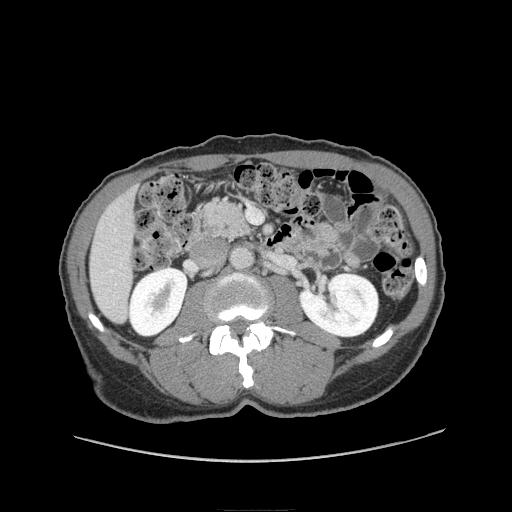 Computed tomography, Abdomen
<segmentation>
  <pancreas><box>204,200,253,239</box></pancreas>
</segmentation>